Field of view 385 mm wide, 0.80 mm slice spacing, CT

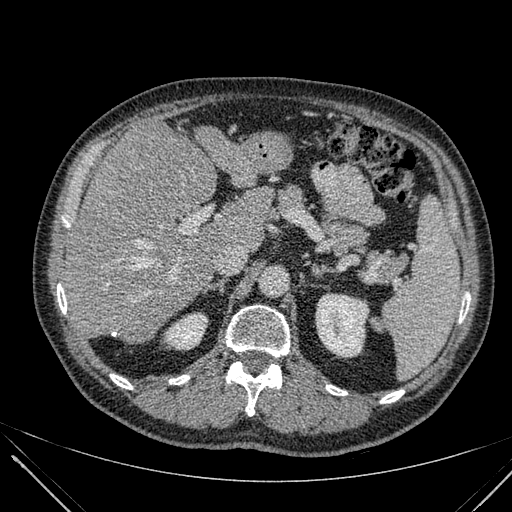

Segmented structures:
• kidney: box(316, 294, 368, 356); box(166, 314, 206, 348)
• liver: box(194, 126, 273, 186); box(63, 123, 265, 343); box(258, 188, 274, 207)